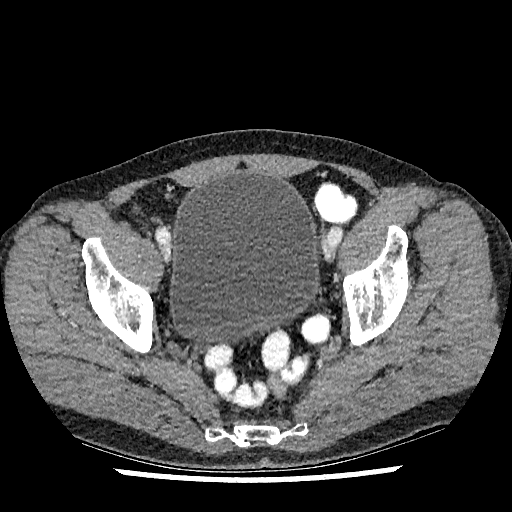 CT slice

{
  "urinary_bladder": [
    "region(169, 173, 318, 348)"
  ]
}